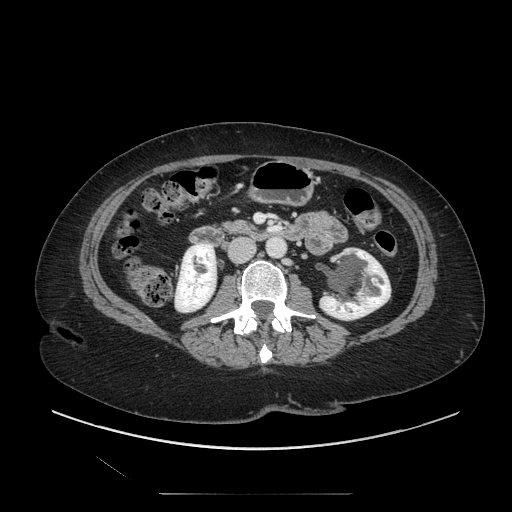

512x512 | CT slice
Segmented structures:
* pancreas: l=224, t=221, r=254, b=234